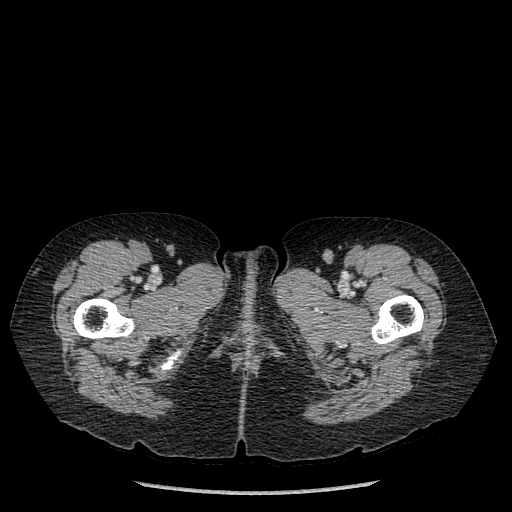 CT
bone:
  - (x1=160, y1=350, x2=181, y2=371)
  - (x1=370, y1=294, x2=424, y2=344)
  - (x1=71, y1=297, x2=134, y2=339)